Computed tomography.

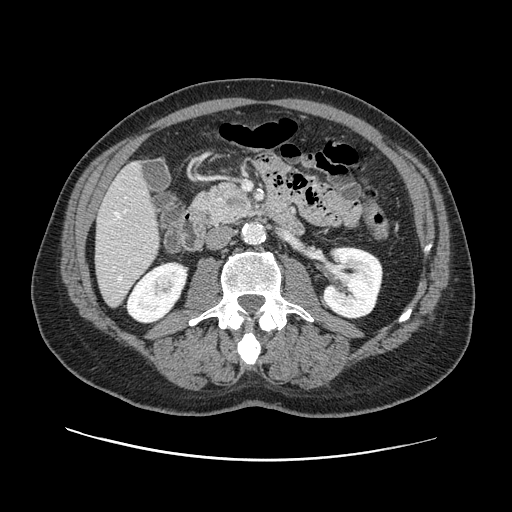 The pancreas is bounded by bbox(202, 181, 252, 225). The pancreatic tumor appears at bbox(222, 193, 247, 208).